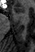 MRI slice. Medial temporal lobe.
{"anterior_hippocampus": ["(left=12, top=7, right=21, bottom=15)"]}